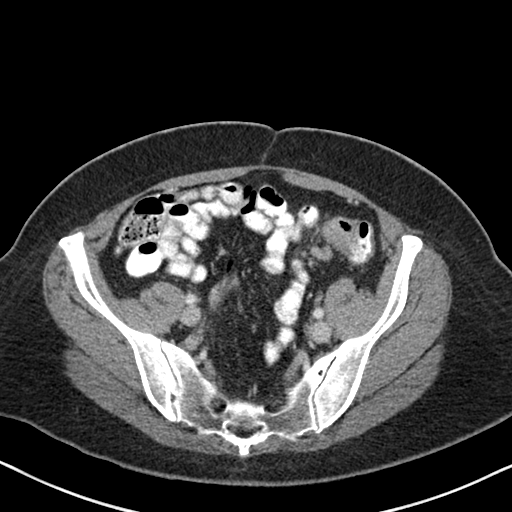 Image size 512x512 | CT scan slice
The colon tumor lies within (322, 219, 355, 253).